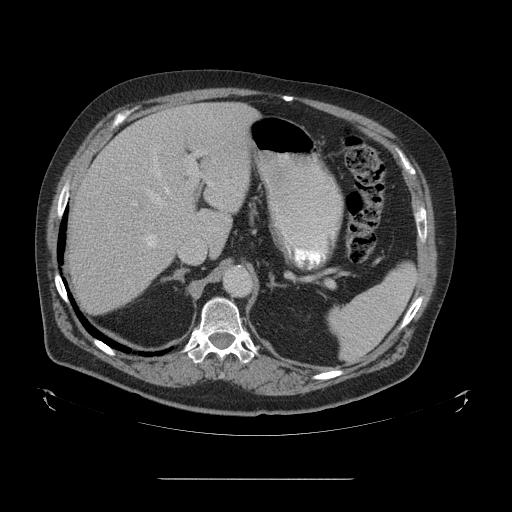
CT scan slice; Abdomen; Image size 512x512
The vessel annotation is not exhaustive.
Segmented structures:
* hepatic vessel: l=144, t=188, r=166, b=208; l=208, t=181, r=215, b=189; l=185, t=188, r=187, b=190; l=167, t=244, r=169, b=246; l=187, t=182, r=189, b=184; l=183, t=150, r=206, b=182; l=220, t=204, r=221, b=207; l=179, t=239, r=204, b=263; l=148, t=146, r=170, b=195; l=142, t=233, r=157, b=247; l=132, t=201, r=136, b=205